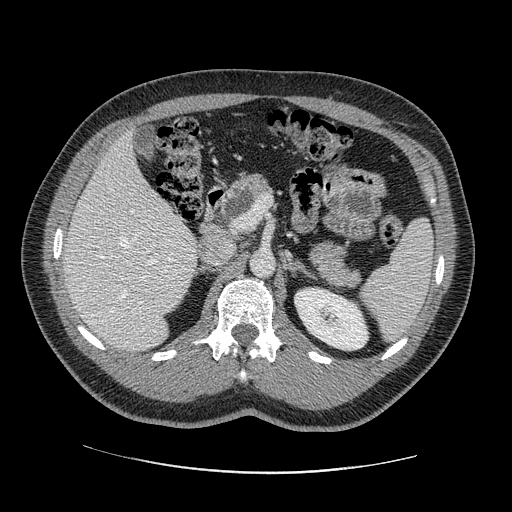
CT scan slice
pancreas: region(214, 173, 272, 225); region(307, 239, 362, 290) | pancreatic tumor: region(224, 187, 255, 219)